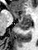

Image size 38x50 | Magnetic resonance
Segmented structures:
* posterior hippocampus: x1=16 y1=20 x2=31 y2=30
* anterior hippocampus: x1=11 y1=10 x2=30 y2=19